Abdomen. CT image. Slice 30 of 53.
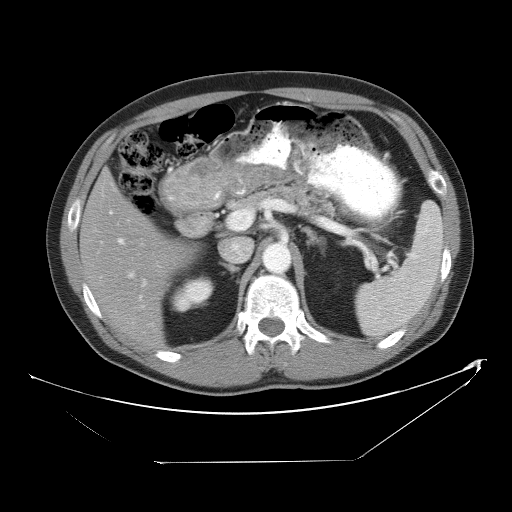 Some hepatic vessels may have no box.
Hepatic vessel = 149 323 152 325, 118 238 121 241, 141 305 143 306, 139 295 140 299, 128 273 133 277, 109 211 112 213, 142 279 145 286, 100 241 102 243.